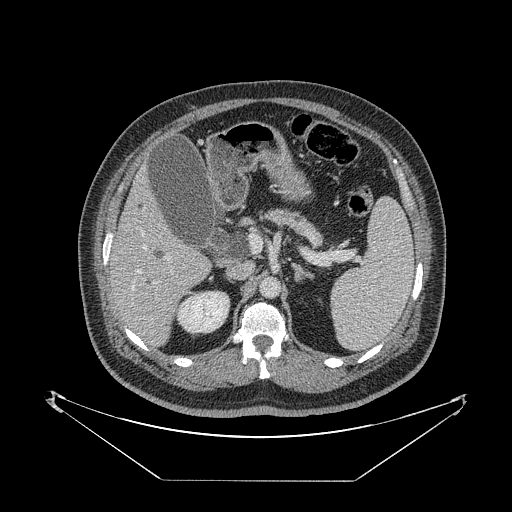
512x512 px | CT
The pancreas appears at x1=265, y1=210, x2=322, y2=247.